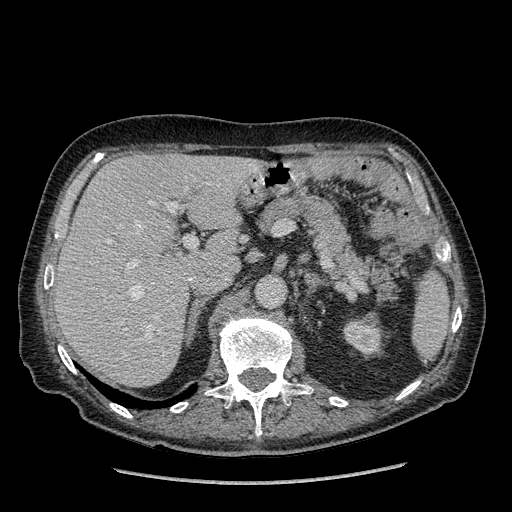
512x512 px; Abdomen; CT image
Kidney — x1=343 y1=314 x2=381 y2=354.
Liver — x1=55 y1=153 x2=257 y2=387.